FLAIR MR.
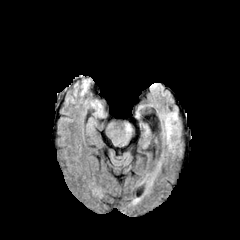
T1-weighted magnetic resonance.
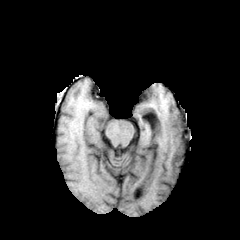
Post-contrast T1-weighted MR image.
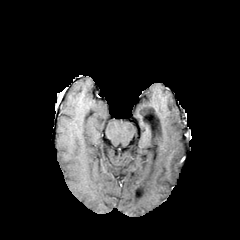
T2-weighted MR.
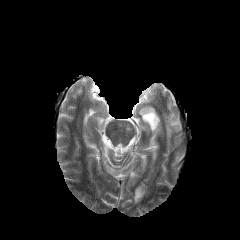
Edema — (165, 113, 178, 151).